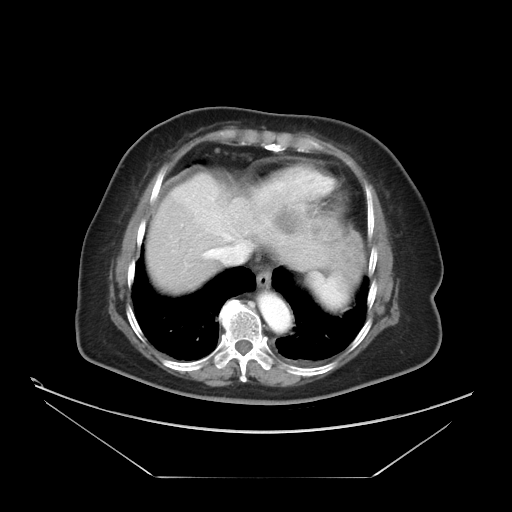

CT | Liver | 512x512
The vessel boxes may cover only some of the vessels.
Segmented structures:
- hepatic vessel: {"x1": 203, "y1": 248, "x2": 223, "y2": 260}, {"x1": 223, "y1": 233, "x2": 230, "y2": 239}
- liver tumor: {"x1": 273, "y1": 207, "x2": 299, "y2": 236}